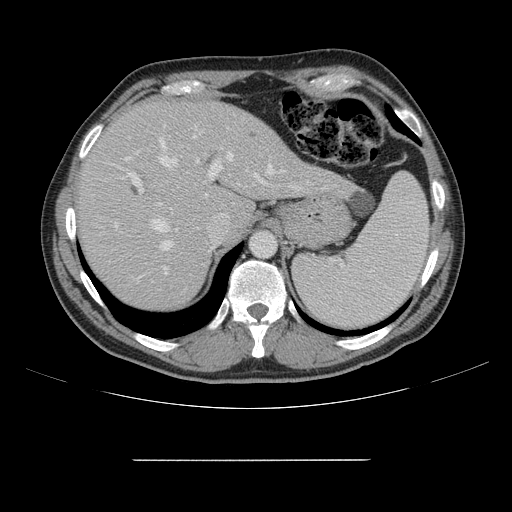
512x512. CT scan slice. Liver. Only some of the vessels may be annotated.
[15/16] hepatic vessel: <box>137,276,140,280</box>, <box>253,173,263,182</box>, <box>246,168,247,170</box>, <box>227,153,232,159</box>, <box>267,164,272,173</box>, <box>151,220,167,231</box>, <box>193,136,195,137</box>, <box>292,186,299,189</box>, <box>196,159,198,161</box>, <box>161,241,171,250</box>, <box>115,223,116,228</box>, <box>123,172,143,192</box>, <box>281,171,284,172</box>, <box>208,159,221,177</box>, <box>163,266,168,274</box>